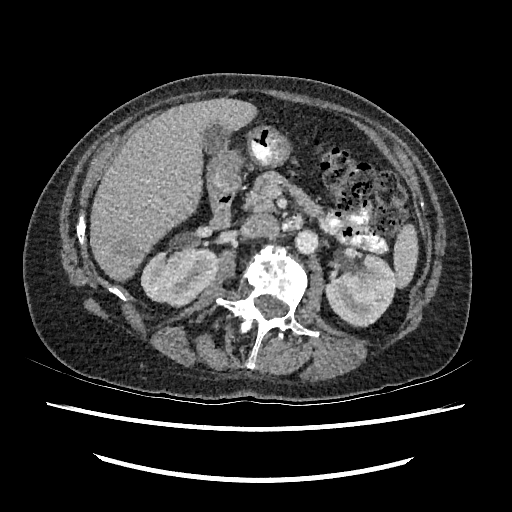 CT image. Abdomen.
Focal liver lesion at box=[114, 240, 136, 257].
Liver at box=[91, 98, 256, 280].
Kidney at box=[326, 256, 396, 325]; box=[141, 248, 218, 305].